Slice 206 of 230; CT image; Liver 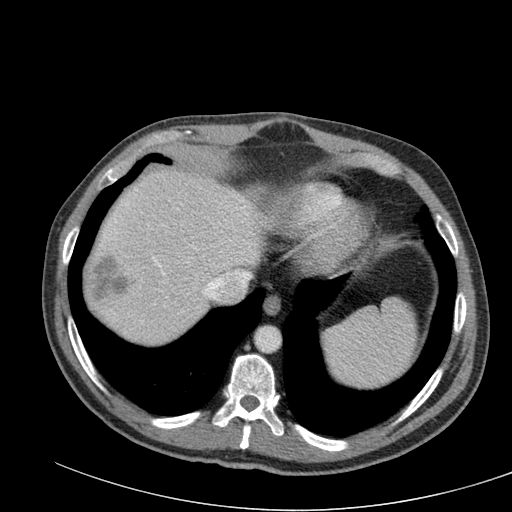

Liver at x1=85 y1=167 x2=271 y2=344.
Hepatic lesion at x1=90 y1=255 x2=129 y2=298.